FLAIR MR image.
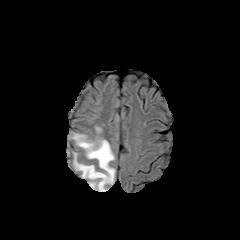
T1-weighted MR.
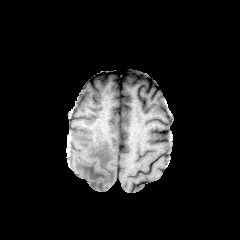
Post-contrast T1-weighted MRI.
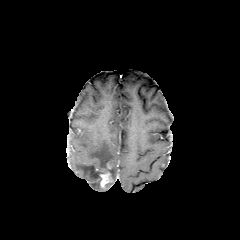
T2-weighted magnetic resonance.
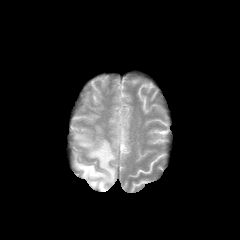
The enhancing tumor lies within rect(100, 172, 111, 187). The edema is at rect(72, 132, 115, 191). The non-enhancing tumor core appears at rect(92, 166, 111, 186).